CT scan slice. Image size 512x512. Slice index 25. 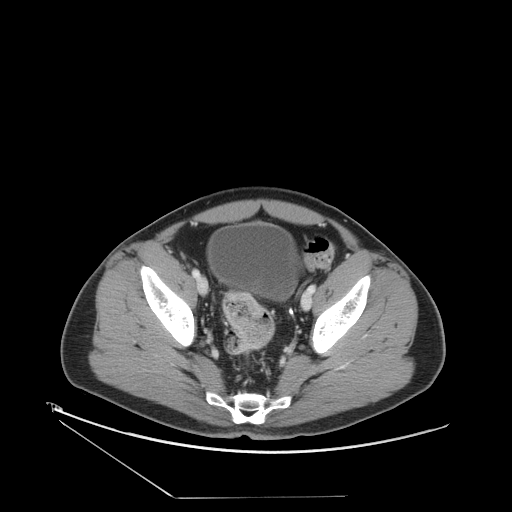 colon tumor: [x1=223, y1=293, x2=263, y2=334]